Liver, CT, 512x512 px
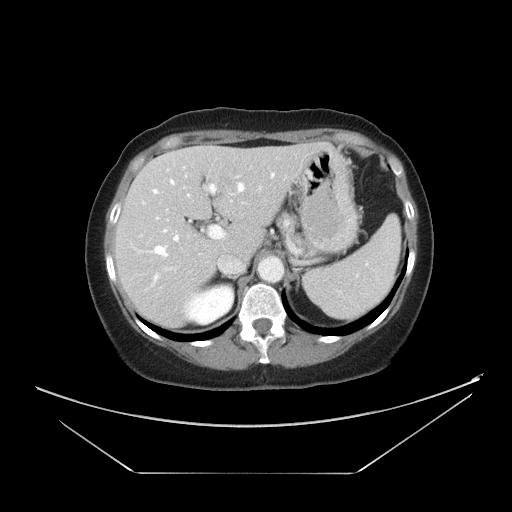 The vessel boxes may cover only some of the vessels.
The liver tumor is at 217,174,237,194. The most prominent 15 hepatic vessel regions (of 17) are located at 243,202,245,203; 173,236,178,240; 153,189,157,193; 149,246,166,256; 143,201,144,203; 219,259,242,272; 187,194,189,196; 163,230,165,232; 271,173,274,176; 238,183,242,191; 152,273,157,283; 170,180,173,183; 209,184,215,191; 164,268,171,269; 209,225,224,238.